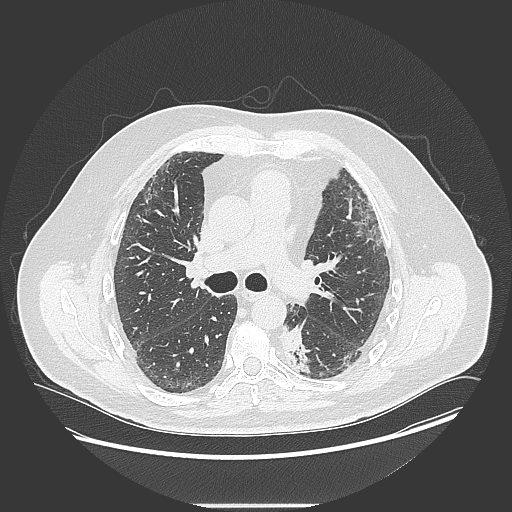 CT scan slice. lung tumor: 278:303:310:376